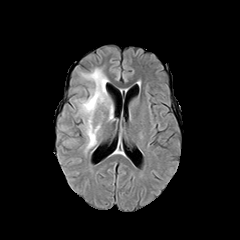
FLAIR MR.
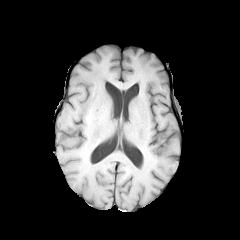
T1-weighted MRI.
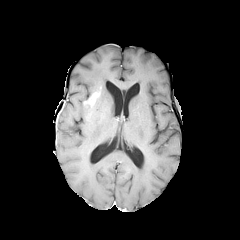
Post-contrast T1-weighted MR of the same slice.
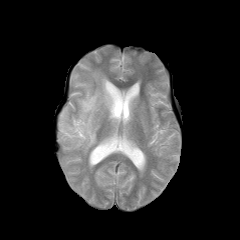
T2-weighted MR image.
Image size 240x240.
The enhancing tumor is at (83, 88, 101, 107). The edema is located at (64, 68, 113, 153).